Field of view 400 mm wide, 0.70 mm slice spacing | CT image
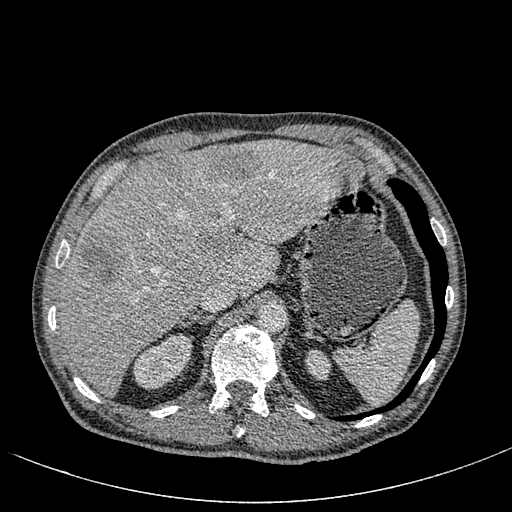

2 kidney regions appear at [305,350,330,379], [134,335,191,388]. 4 liver lesion regions are bounded by [204,145,257,179], [206,233,241,253], [80,228,121,283], [160,155,182,177]. The liver appears at [58,140,364,397].